Brain. Slice 102/155.
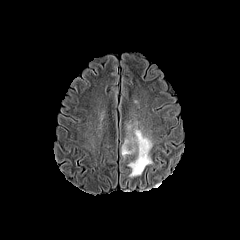
FLAIR magnetic resonance.
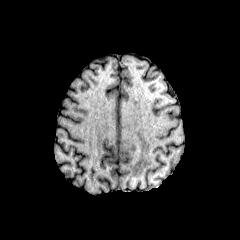
Same slice, T1-weighted MRI.
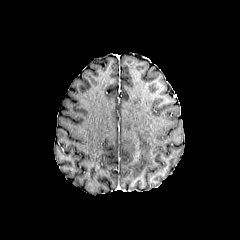
Same slice, post-contrast T1-weighted MR.
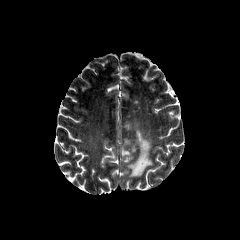
T2-weighted MR.
The edema lies within bbox(121, 122, 152, 177).